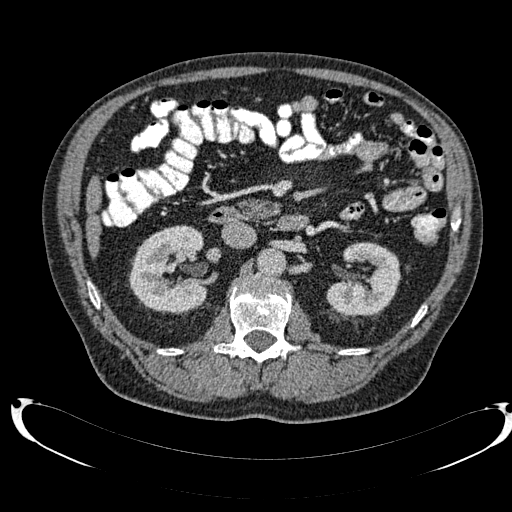

CT slice; Image size 512x512
kidney: 129, 225, 217, 313; 206, 247, 220, 262; 327, 242, 400, 316 | liver: 86, 175, 101, 213; 86, 215, 100, 257